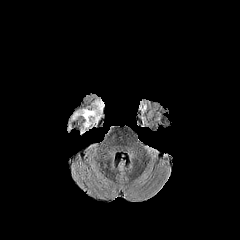
FLAIR MR image.
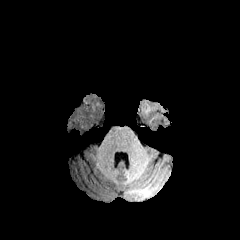
T1-weighted MR image.
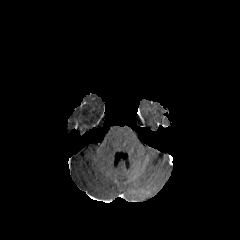
Same slice, post-contrast T1-weighted MR.
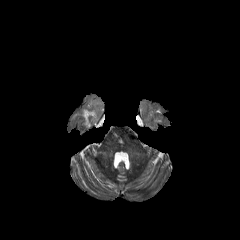
T2-weighted MRI of the same slice.
240x240 px | Head
Findings:
• edema: {"x1": 67, "y1": 95, "x2": 104, "y2": 131}